CT scan slice, Liver, Image size 512x512 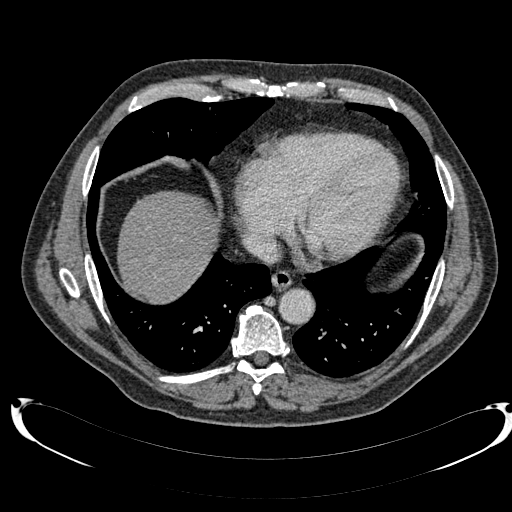 The liver is bounded by bbox(117, 192, 219, 303).